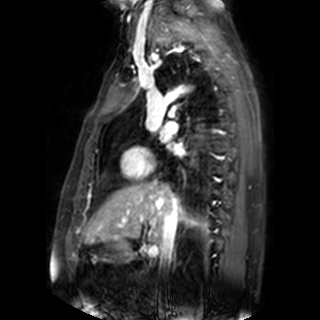
Image size 320x320, MRI slice
{
  "left_atrium": [
    "bbox(159, 130, 169, 142)",
    "bbox(171, 145, 183, 154)"
  ]
}